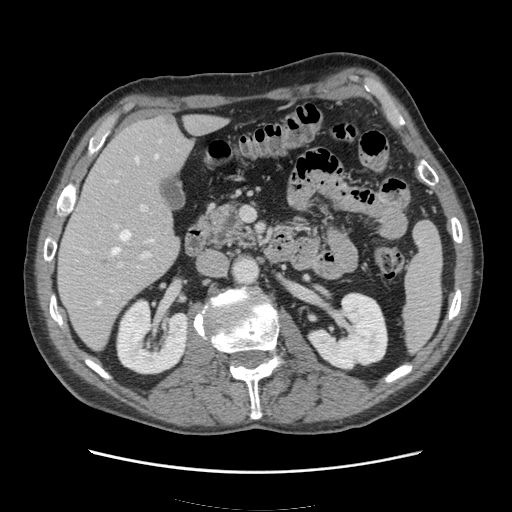

CT scan slice | Abdomen
Spleen — (404,221,442,350).